CT | Liver

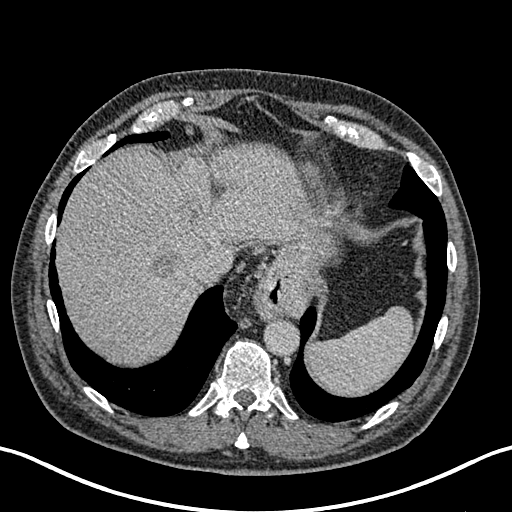
2 liver lesion regions are located at [149,247,182,277], [177,195,212,218]. The liver appears at [58,145,336,361].